Slice 193 of 455, CT scan slice

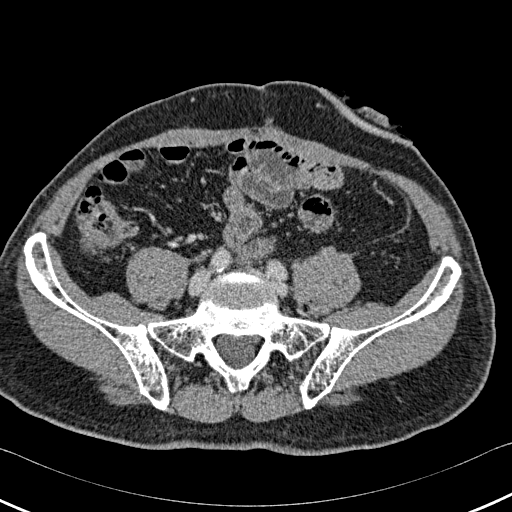

bone:
  - bbox=[24, 233, 460, 409]